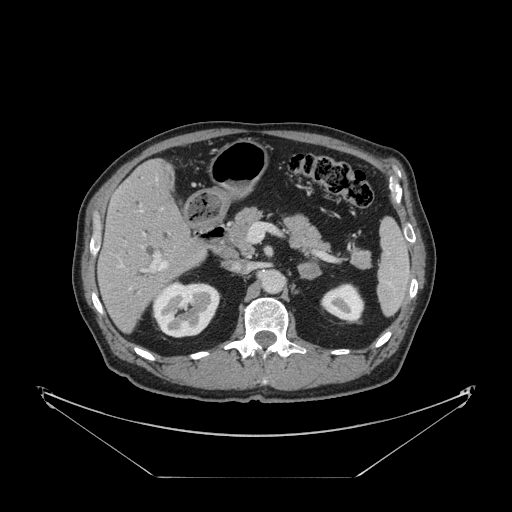 CT slice, Abdomen
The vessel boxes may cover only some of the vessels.
hepatic vessel: (left=160, top=208, right=162, bottom=209), (left=155, top=176, right=156, bottom=180), (left=247, top=223, right=268, bottom=241), (left=140, top=210, right=142, bottom=211), (left=129, top=287, right=130, bottom=289), (left=118, top=261, right=122, bottom=266), (left=140, top=253, right=166, bottom=272)